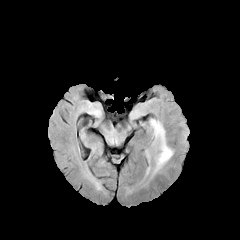
FLAIR MR.
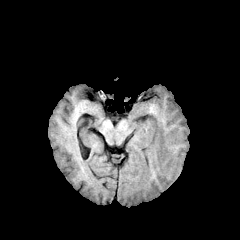
T1-weighted MR.
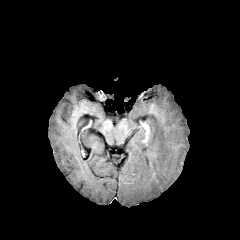
Post-contrast T1-weighted MR image of the same slice.
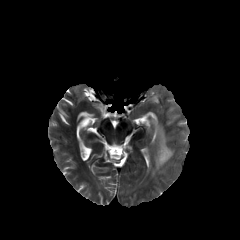
T2-weighted MR image.
edema: (149,117,173,171)